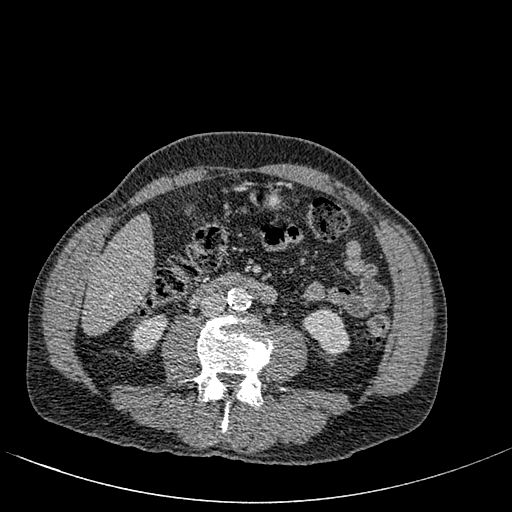
CT slice

The liver lies within (left=82, top=213, right=153, bottom=334). 2 kidney regions are bounded by (left=303, top=309, right=349, bottom=354), (left=132, top=315, right=167, bottom=352).